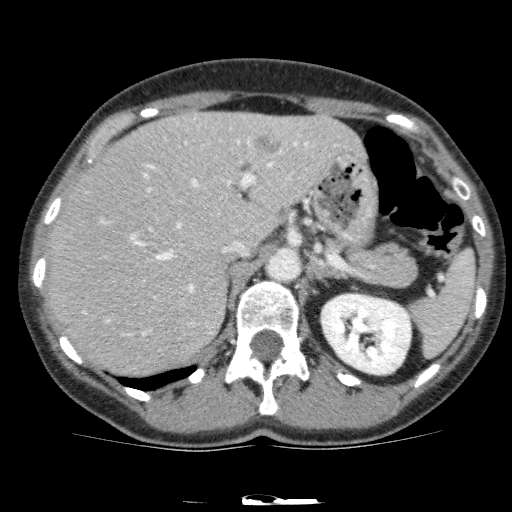

Abdomen. Computed tomography. 512x512 px. * liver lesion: [x1=193, y1=241, x2=200, y2=249], [x1=252, y1=133, x2=280, y2=155]
* kidney: [x1=322, y1=294, x2=410, y2=374]
* liver: [x1=46, y1=112, x2=367, y2=372]